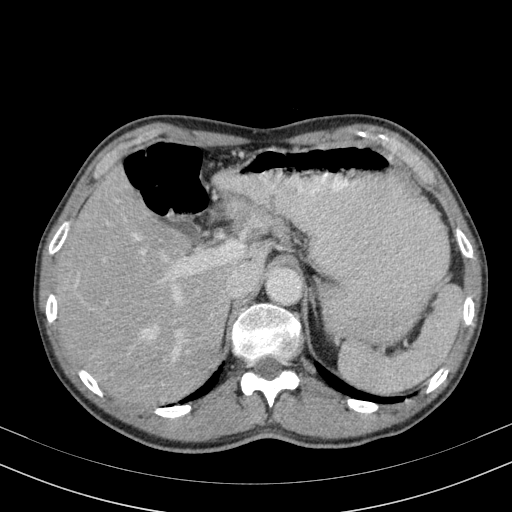

Liver. CT scan slice. The liver lies within 57:168:268:405.